FLAIR magnetic resonance.
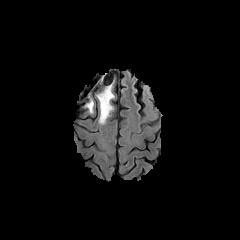
T1-weighted MR.
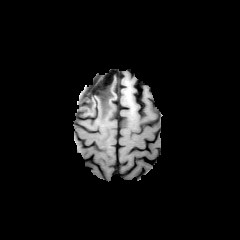
Post-contrast T1-weighted MRI.
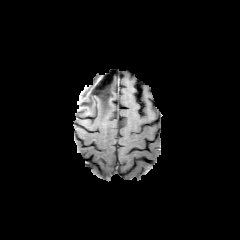
T2-weighted MRI.
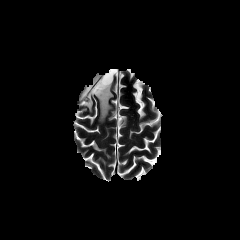
Image size 240x240; Brain
non-enhancing_tumor_core:
  - left=84, top=92, right=91, bottom=107
  - left=92, top=82, right=103, bottom=91
edema:
  - left=86, top=78, right=113, bottom=124